512x512 px | Computed tomography 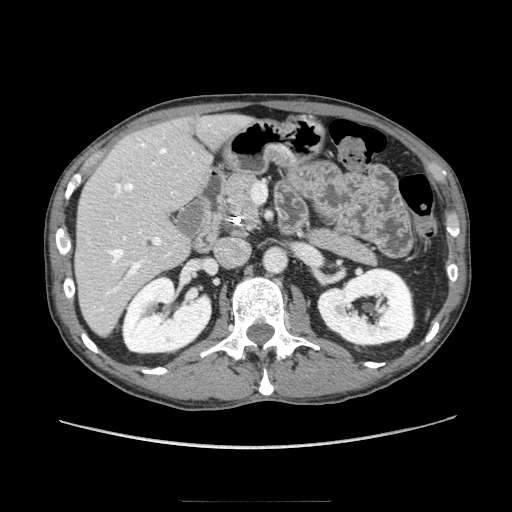 Pancreatic tumor: left=231, top=183, right=247, bottom=206.
Pancreas: left=308, top=230, right=374, bottom=263; left=227, top=175, right=258, bottom=223.